FLAIR MR.
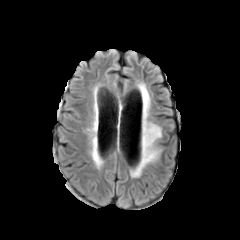
T1-weighted MR image.
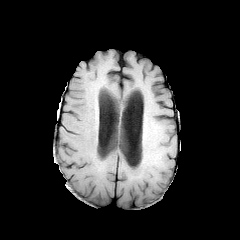
Post-contrast T1-weighted MR image.
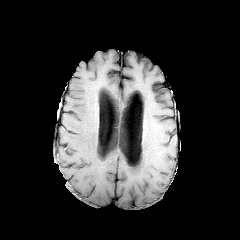
T2-weighted MRI.
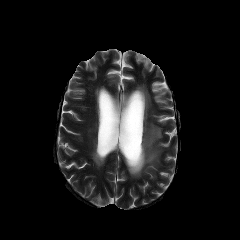
Annotated regions:
- edema: (134,84,161,176)